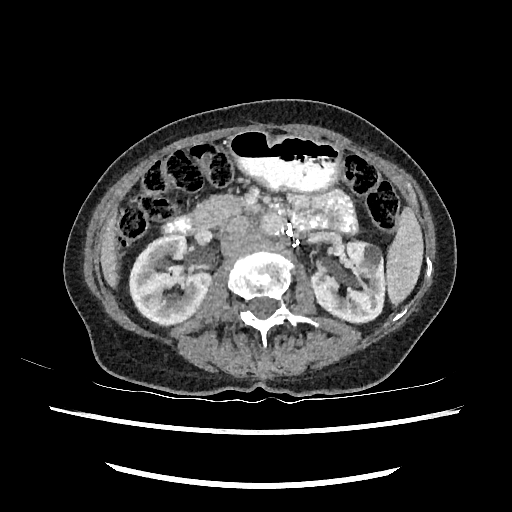 CT image | Image size 512x512
Liver: bounding box (101, 214, 116, 286).
Kidney: bounding box (130, 235, 210, 324), (312, 243, 384, 321).